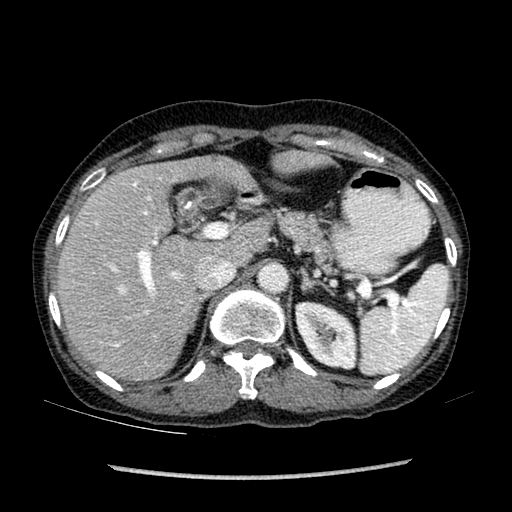
512x512 px. CT scan slice. Liver.

* kidney: (296,303,354,367)
* liver: (58,159,269,379), (275,153,327,173)
* hepatic lesion: (211,154,220,162)